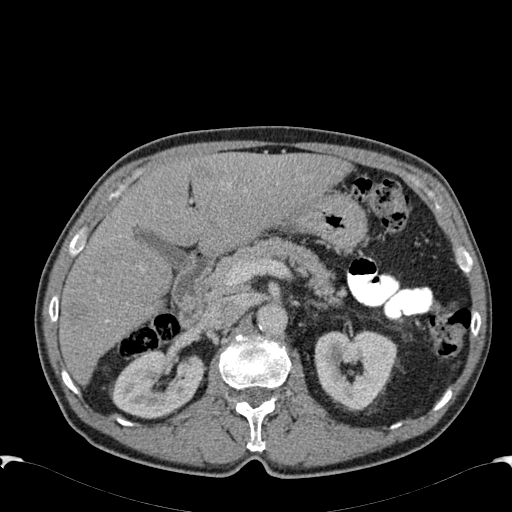 Liver | CT slice | 512x512 px
liver: 60:152:351:383 | kidney: 113:350:203:417, 315:331:396:409 | liver lesion: 196:167:208:178, 68:303:86:315